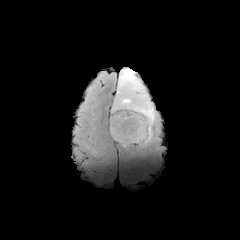
FLAIR MRI.
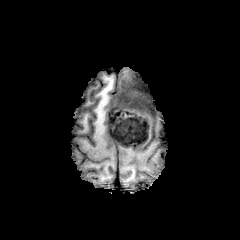
T1-weighted MR of the same slice.
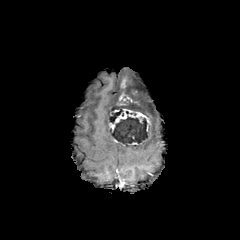
Post-contrast T1-weighted MRI.
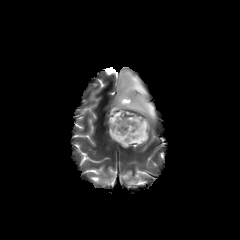
T2-weighted MRI.
<segmentation>
  <enhancing_tumor>109 109 151 131</enhancing_tumor>
  <non-enhancing_tumor_core>110 78 140 123, 110 116 147 146</non-enhancing_tumor_core>
  <edema>116 68 155 123</edema>
</segmentation>